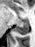 Magnetic resonance, Hippocampus, 35x47

The posterior hippocampus is bounded by (x1=14, y1=19, x2=28, y2=34).